Field of view 420x420 mm, 512x512, Computed tomography, Chest

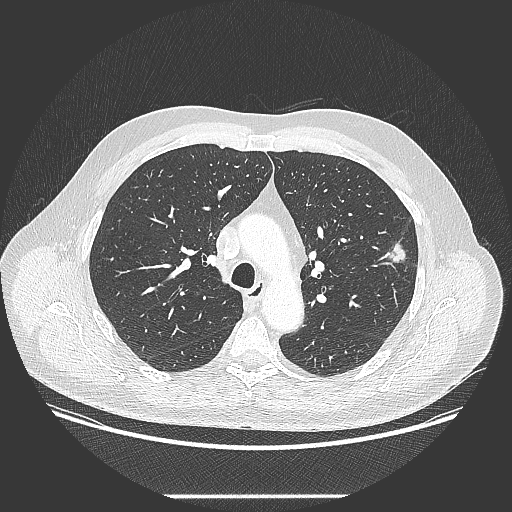
The lung tumor is bounded by (left=387, top=242, right=405, bottom=263).